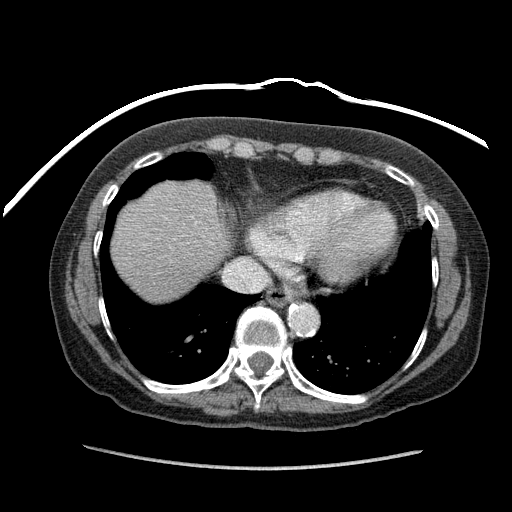
CT slice, 512x512 px

The liver lies within 113, 180, 233, 301.